CT scan slice, Abdomen
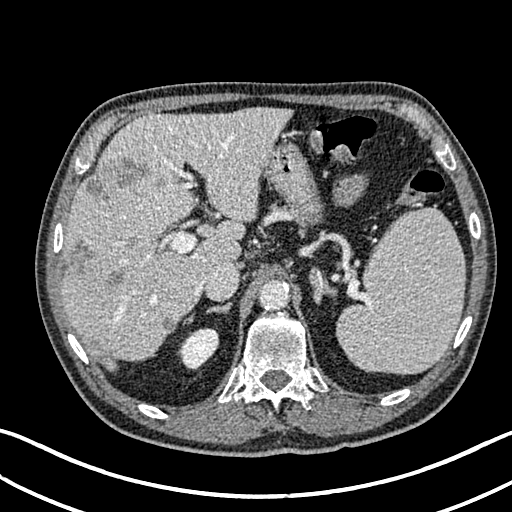
Kidney — (181,329,217,367).
Hepatic lesion — (91,340,101,349), (162,315,174,331), (106,271,125,284), (87,158,149,198), (66,239,91,272).
Liver — (63,107,291,367).